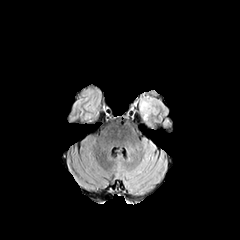
FLAIR MR.
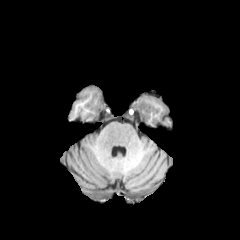
T1-weighted MR image.
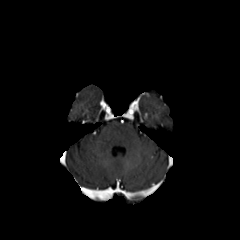
Post-contrast T1-weighted MR.
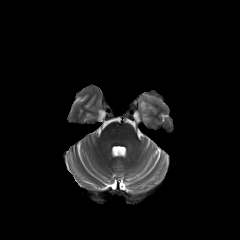
T2-weighted MR image.
The edema lies within (139,95,161,126).